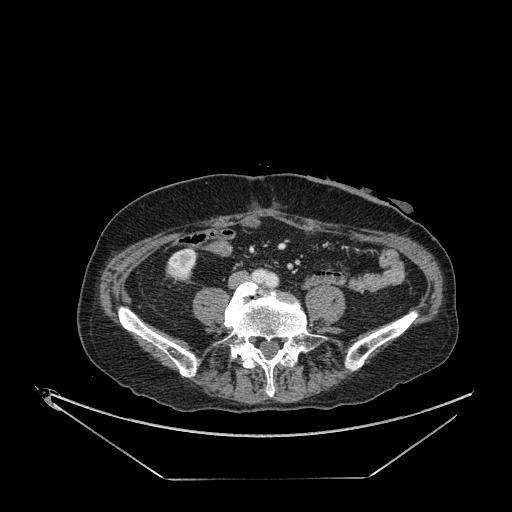

Computed tomography; Image size 512x512; Abdomen
The kidney is bounded by [168,249,195,279].